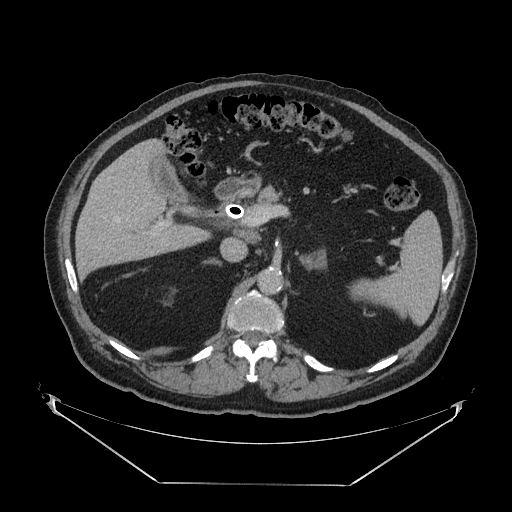 Image size 512x512, CT scan slice, Abdomen
<segmentation>
  <pancreas>x1=259 y1=188 x2=278 y2=204</pancreas>
</segmentation>